FLAIR MR.
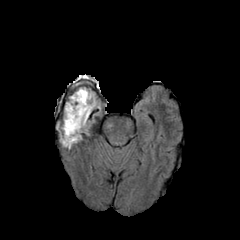
T1-weighted magnetic resonance.
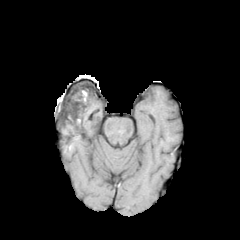
Post-contrast T1-weighted MR.
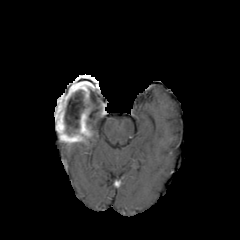
T2-weighted magnetic resonance.
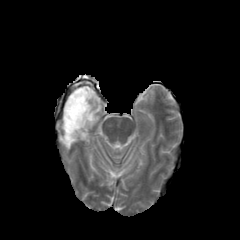
Head.
2 non-enhancing tumor core regions are bounded by (63, 125, 75, 142), (66, 101, 84, 129). 3 edema regions are located at (69, 91, 82, 107), (58, 121, 65, 140), (69, 89, 95, 143).